Abdomen; Image width 360 mm; Image size 512x512; CT image 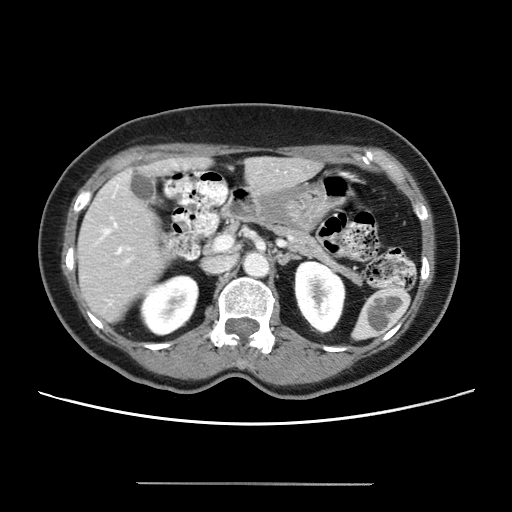
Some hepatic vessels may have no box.
Hepatic vessel: bbox=[104, 230, 108, 233].